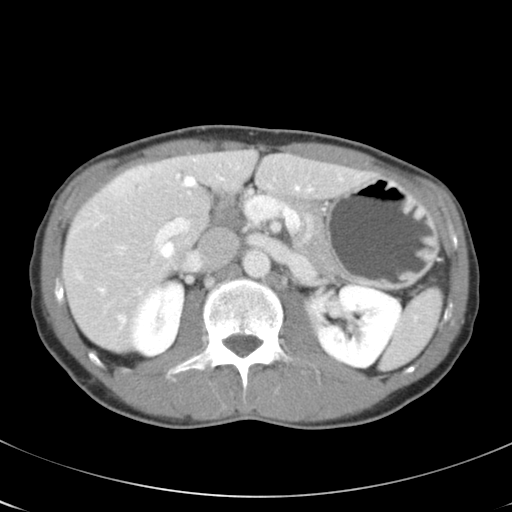
Abdomen; CT scan slice

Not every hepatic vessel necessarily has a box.
hepatic_vessel:
  - box=[100, 288, 104, 291]
  - box=[156, 218, 188, 255]
  - box=[119, 316, 126, 321]
  - box=[120, 247, 123, 247]
  - box=[296, 186, 299, 190]
  - box=[185, 177, 194, 184]
  - box=[308, 187, 311, 190]
  - box=[247, 202, 249, 214]
  - box=[177, 175, 179, 177]
  - box=[220, 177, 222, 179]